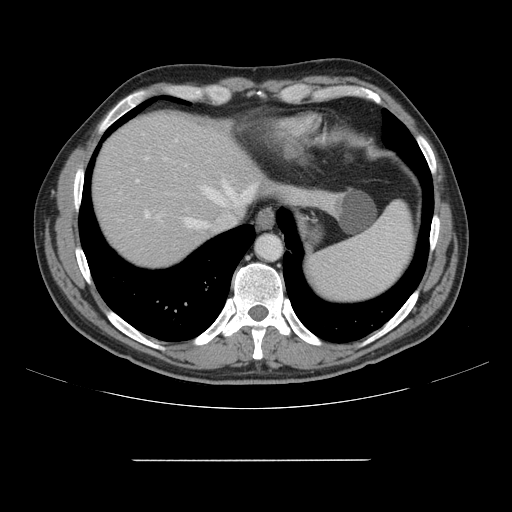

Liver. CT. Image size 512x512.

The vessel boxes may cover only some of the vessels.
10 hepatic vessel regions appear at (x1=164, y1=158, x2=167, y2=159), (x1=157, y1=215, x2=161, y2=221), (x1=204, y1=188, x2=226, y2=205), (x1=239, y1=183, x2=257, y2=202), (x1=144, y1=210, x2=149, y2=218), (x1=137, y1=180, x2=138, y2=181), (x1=145, y1=157, x2=147, y2=159), (x1=234, y1=222, x2=236, y2=223), (x1=185, y1=218, x2=208, y2=227), (x1=223, y1=181, x2=238, y2=204).